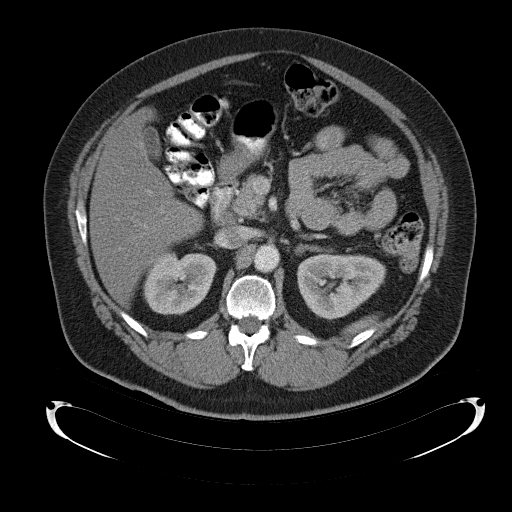

Computed tomography. Spleen: bounding box [x1=349, y1=319, x2=374, y2=333].